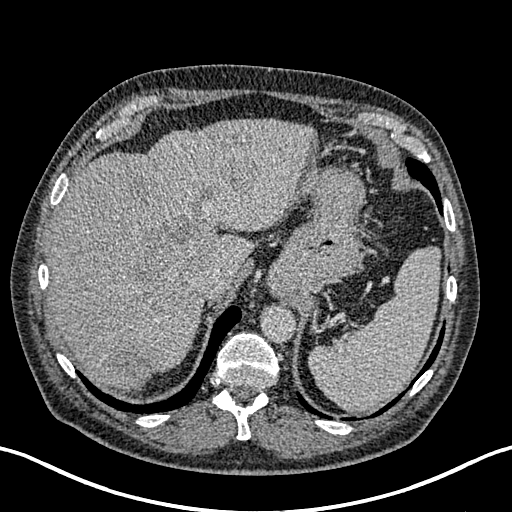

Liver; Computed tomography
<segmentation>
  <focal_liver_lesion>bbox=[224, 156, 260, 189]; bbox=[118, 343, 163, 377]; bbox=[131, 216, 212, 310]; bbox=[191, 207, 202, 216]; bbox=[197, 186, 214, 203]</focal_liver_lesion>
  <liver>bbox=[50, 118, 316, 389]</liver>
</segmentation>